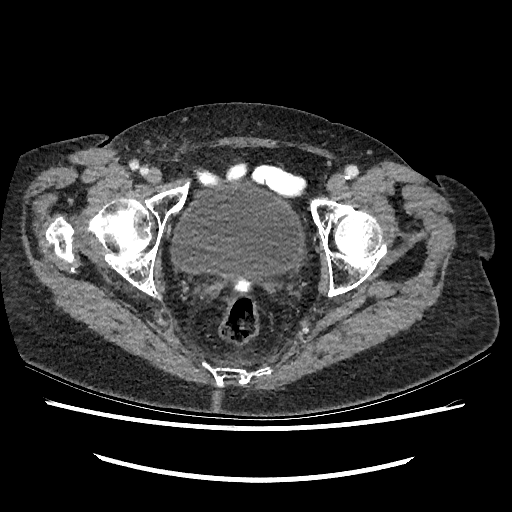
Lower abdomen; CT image

Urinary bladder at (171, 178, 305, 287).